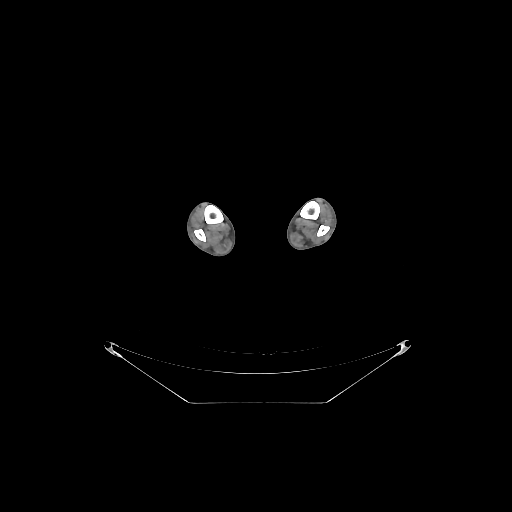 Computed tomography. 512x512.
4 bone regions appear at l=300, t=201, r=319, b=219; l=317, t=225, r=329, b=236; l=194, t=229, r=205, b=241; l=204, t=205, r=223, b=223.